CT scan slice | Liver | 512x512
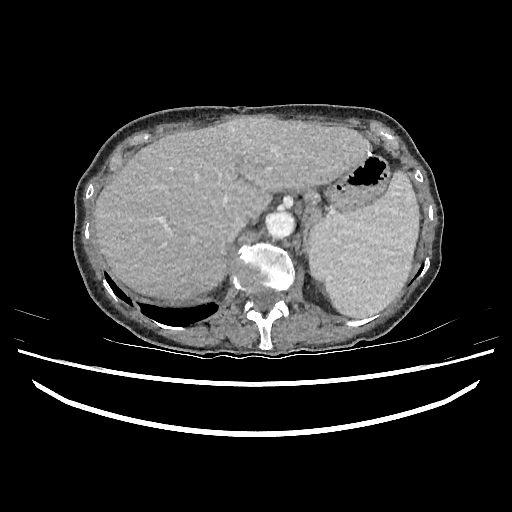 The liver appears at (x1=95, y1=116, x2=369, y2=299).